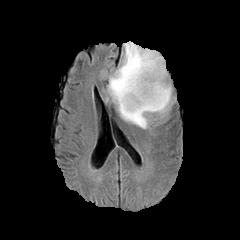
FLAIR MR image.
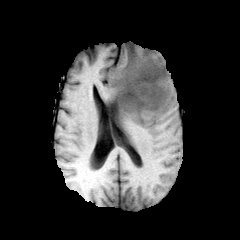
T1-weighted MR image of the same slice.
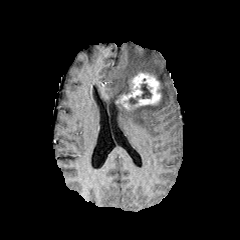
Same slice, post-contrast T1-weighted magnetic resonance.
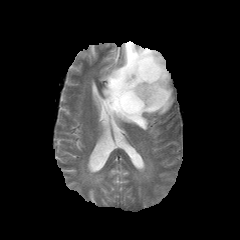
Same slice, T2-weighted MRI.
The enhancing tumor appears at box(116, 72, 162, 111). The edema is located at box(104, 41, 174, 129). The non-enhancing tumor core is at box(129, 84, 151, 104).